Slice index 93 | Field of view 240x240 mm | Head | 240x240
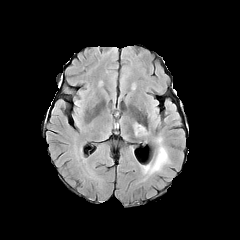
FLAIR MRI.
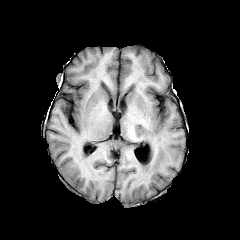
Same slice, T1-weighted MR.
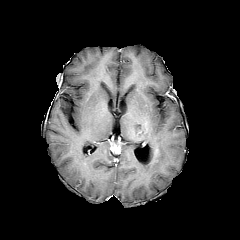
Post-contrast T1-weighted magnetic resonance of the same slice.
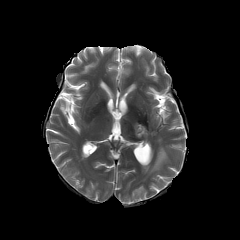
T2-weighted magnetic resonance.
2 edema regions are bounded by 134,124,147,136; 141,146,169,176.